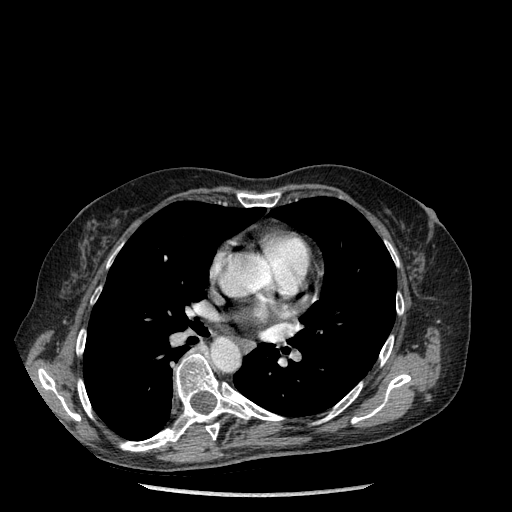 Thorax; CT scan slice
11 bone regions appear at [77, 380, 92, 417], [237, 192, 280, 207], [385, 240, 399, 266], [106, 245, 120, 267], [396, 292, 404, 314], [37, 368, 80, 421], [379, 335, 393, 366], [76, 329, 85, 354], [120, 351, 283, 451], [317, 382, 362, 423], [351, 373, 410, 423]. 2 lung regions appear at [233, 197, 396, 415], [83, 201, 264, 440].